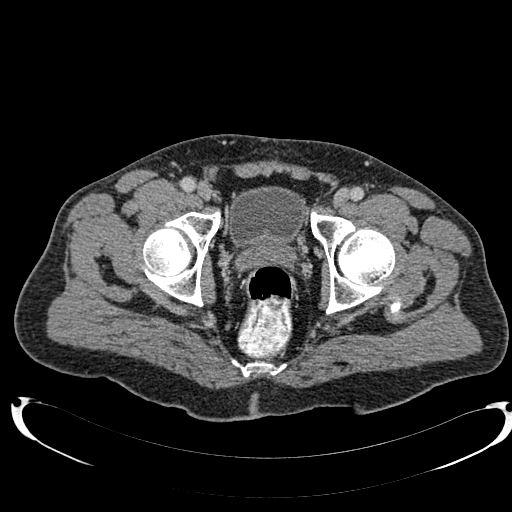
CT, 512x512, Pelvis
• urinary bladder: 228:186:305:253